CT image. Field of view 360 mm wide, 5.00 mm slice spacing. 512x512.
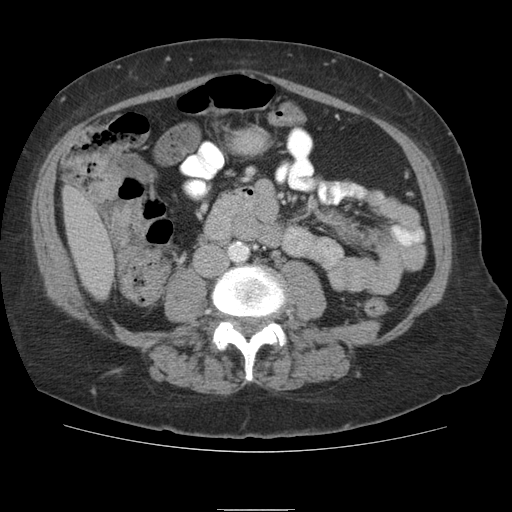 Colon tumor: bounding box bbox(73, 155, 118, 203).